FLAIR magnetic resonance.
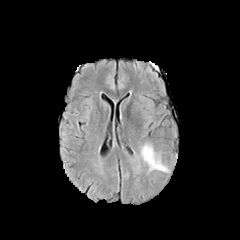
T1-weighted magnetic resonance.
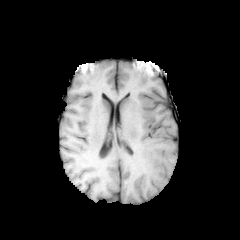
Post-contrast T1-weighted magnetic resonance.
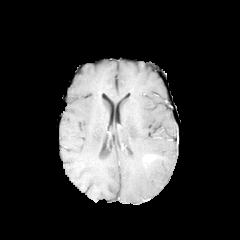
T2-weighted magnetic resonance.
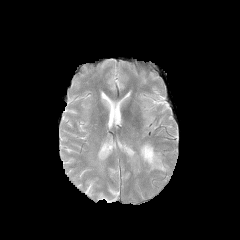
240x240. Brain.
Edema: 131:142:170:173.
Enhancing tumor: 144:152:160:163.